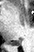
Magnetic resonance, Medial temporal lobe
The posterior hippocampus is at x1=8, y1=38, x2=22, y2=45.